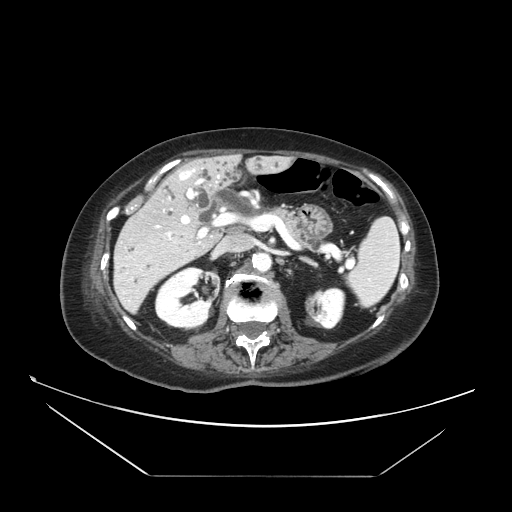 CT

{"pancreas": ["rect(273, 209, 324, 250)"]}